Image size 512x512; Computed tomography

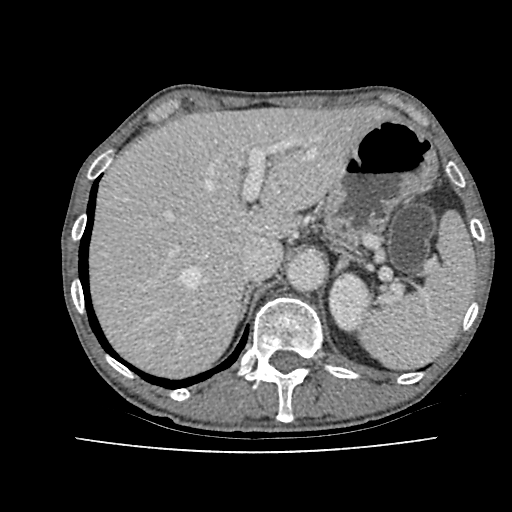

kidney:
  - x1=330, y1=276, x2=367, y2=329
liver:
  - x1=89, y1=108, x2=385, y2=377